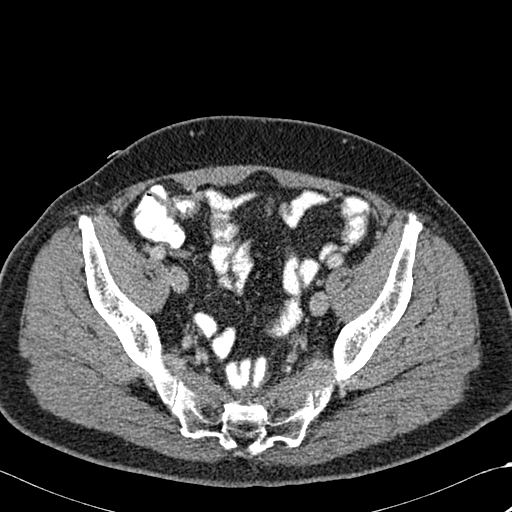

512x512 | CT scan slice

2 bone regions are located at box=[79, 215, 332, 453]; box=[330, 215, 421, 382].